Hippocampus; MRI 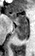

Anterior hippocampus: bbox(6, 12, 27, 22).
Posterior hippocampus: bbox(15, 23, 28, 39).